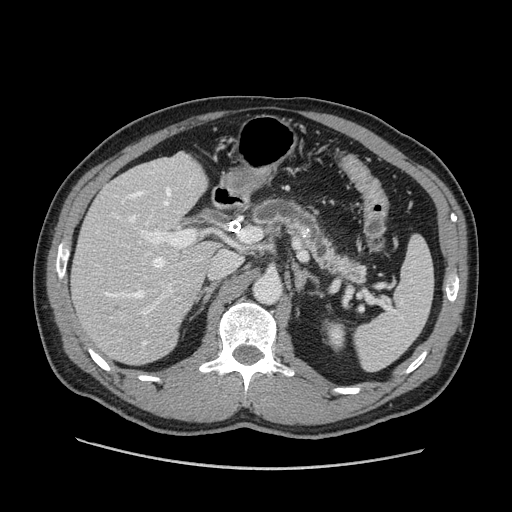 Computed tomography
pancreas: [249,197,368,285]